Slice index 96 | Field of view 240x240 mm
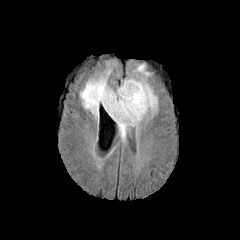
FLAIR magnetic resonance.
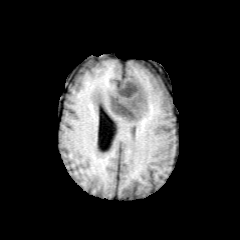
T1-weighted MRI.
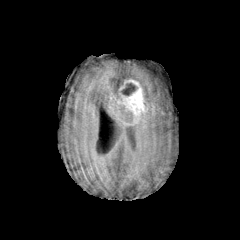
Post-contrast T1-weighted MR image.
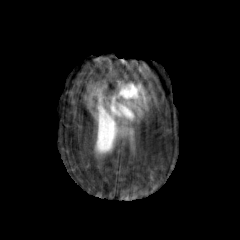
T2-weighted magnetic resonance of the same slice.
<segmentation>
  <enhancing_tumor>left=109, top=80, right=147, bottom=126</enhancing_tumor>
  <non-enhancing_tumor_core>left=121, top=83, right=136, bottom=96; left=124, top=111, right=134, bottom=122</non-enhancing_tumor_core>
  <edema>left=80, top=63, right=132, bottom=141; left=120, top=63, right=157, bottom=128</edema>
</segmentation>